CT. Field of view 350 mm wide, 2.00 mm slice spacing. Slice 209/216.

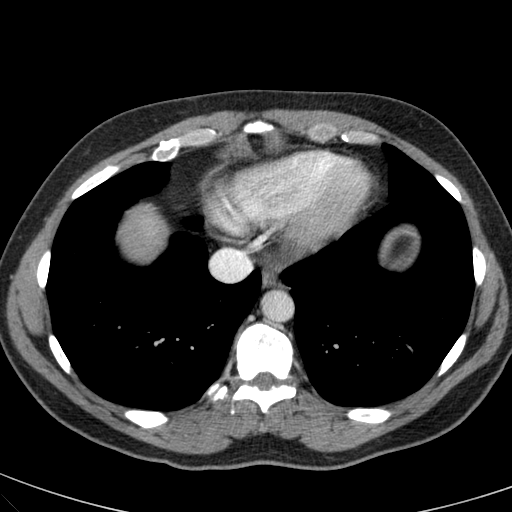 The liver is at x1=130 y1=217 x2=158 y2=235.